CT | Abdomen
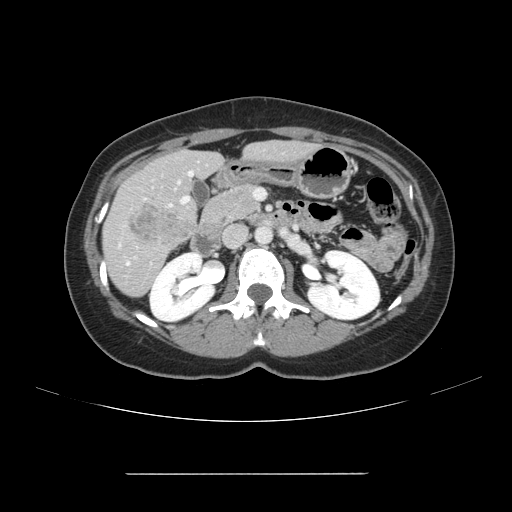
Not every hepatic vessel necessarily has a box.
Hepatic vessel = x1=181 y1=196 x2=188 y2=203, x1=178 y1=181 x2=179 y2=183, x1=119 y1=244 x2=120 y2=246, x1=188 y1=172 x2=192 y2=175, x1=127 y1=262 x2=129 y2=264, x1=169 y1=204 x2=171 y2=206.
Liver tumor = x1=129 y1=203 x2=192 y2=242.